FLAIR MRI.
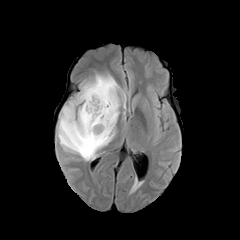
T1-weighted magnetic resonance.
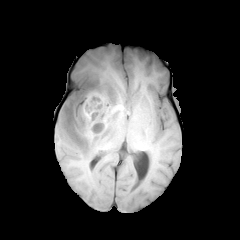
Post-contrast T1-weighted MR.
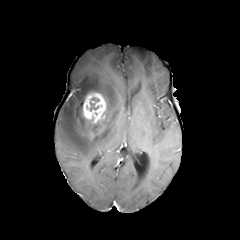
T2-weighted MR.
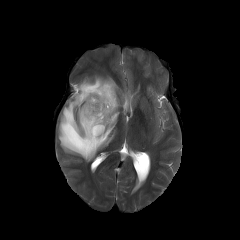
240x240 px | Brain
The enhancing tumor is at (83, 93, 105, 122). The edema lies within (55, 74, 130, 161). The non-enhancing tumor core is bounded by (89, 97, 99, 111).